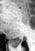

MRI
{"posterior_hippocampus": ["l=12, t=37, r=23, b=42"]}